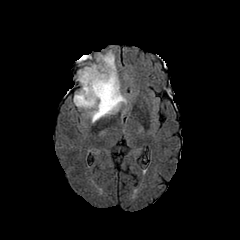
FLAIR MR image.
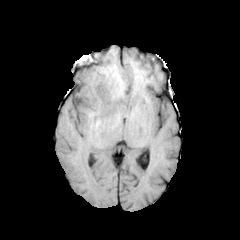
T1-weighted magnetic resonance.
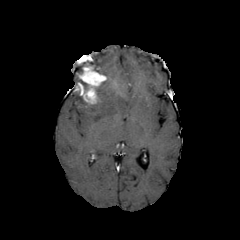
Post-contrast T1-weighted magnetic resonance of the same slice.
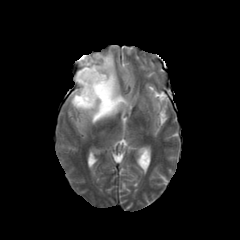
T2-weighted MR image.
240x240 px
The enhancing tumor is bounded by l=75, t=56, r=118, b=106. The non-enhancing tumor core is located at l=98, t=82, r=109, b=97. The edema is bounded by l=73, t=52, r=127, b=123.